Computed tomography; Slice 159/689 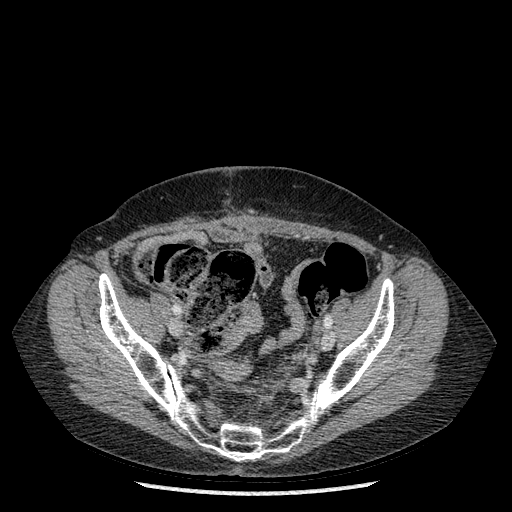

Bone: box=[98, 273, 394, 461].